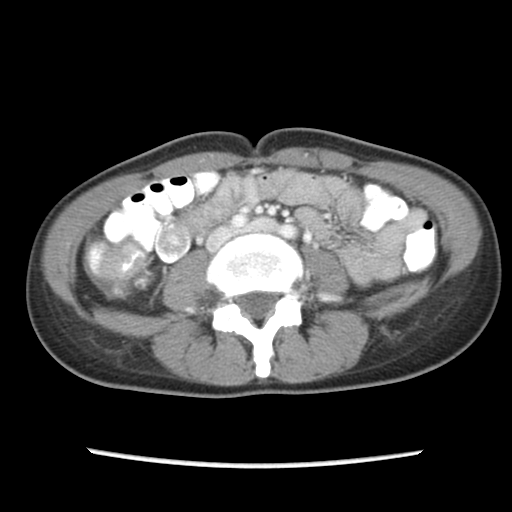

Computed tomography

Colon tumor = bbox(84, 234, 145, 280).